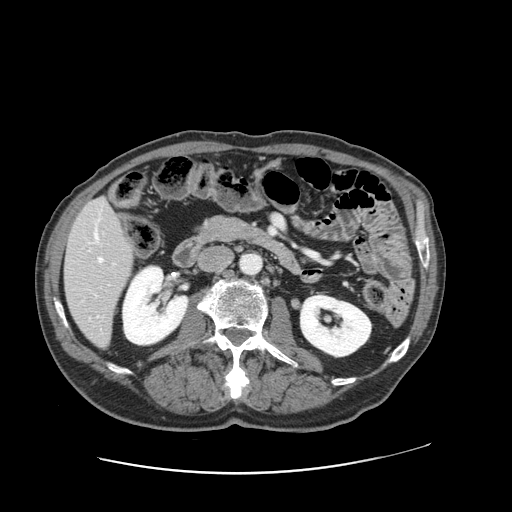
Computed tomography; Image size 512x512; Abdomen
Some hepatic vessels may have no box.
2 hepatic vessel regions are bounded by left=94, top=229, right=97, bottom=239; left=98, top=258, right=102, bottom=261.